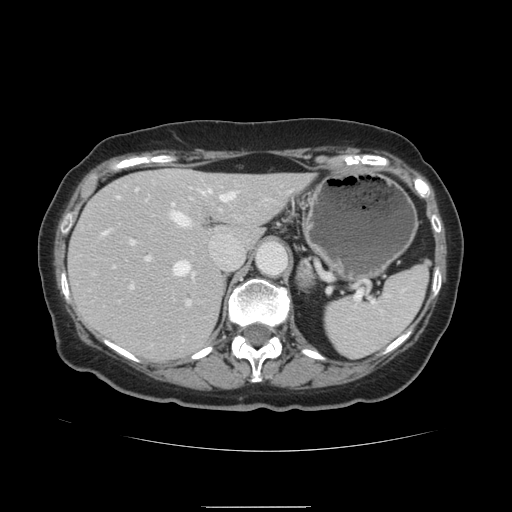
CT
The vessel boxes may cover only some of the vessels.
<segmentation>
  <hepatic_vessel>172:261:193:276, 168:211:188:225, 145:257:149:260, 220:192:234:201, 199:187:210:194, 130:241:133:244, 186:300:190:304, 130:284:132:287, 101:231:109:236</hepatic_vessel>
</segmentation>